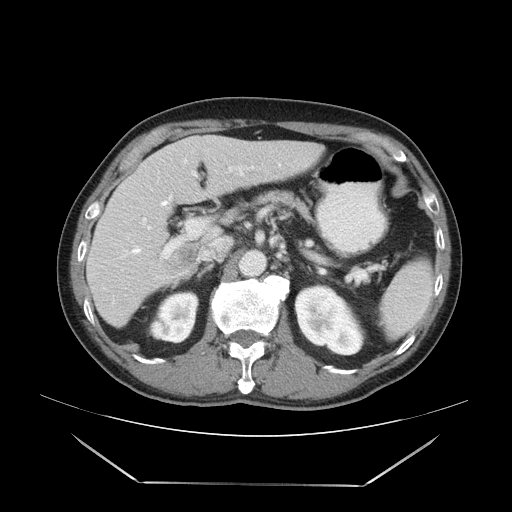 Liver | CT
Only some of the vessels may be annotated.
Liver tumor = 165:242:198:276.
Hepatic vessel = 226:164:254:176, 198:254:208:259, 164:245:174:253.